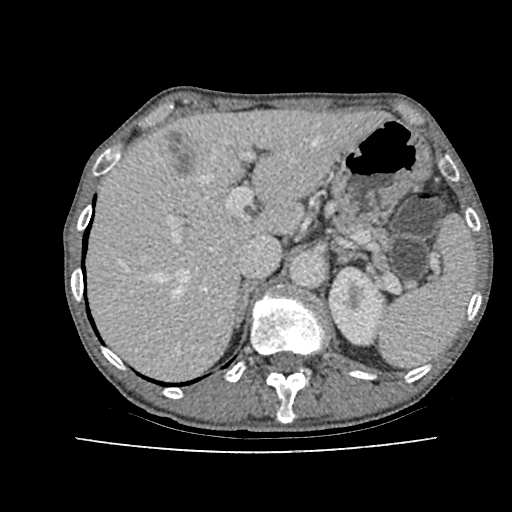
CT scan slice | Image size 512x512
Segmented structures:
* liver: x1=89 y1=110 x2=378 y2=379
* hepatic lesion: x1=165 y1=130 x2=196 y2=176
* kidney: x1=329 y1=270 x2=382 y2=343